CT scan slice; Image size 512x512; Liver

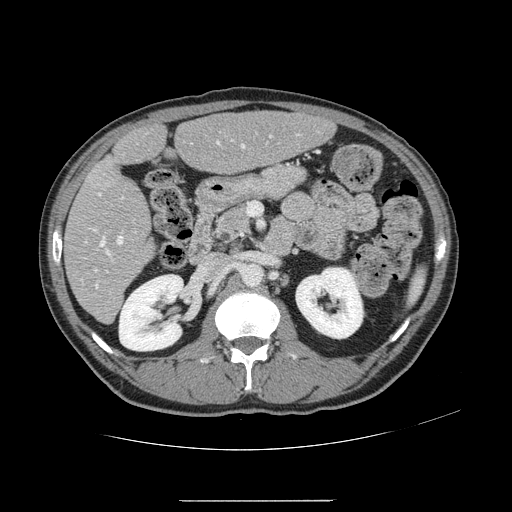
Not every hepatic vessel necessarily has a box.
Hepatic vessel at (121,197,123,198), (217,141,219,143), (98,193,100,195), (107,250,110,256), (81,279,82,281), (95,283,98,287), (100,236,105,246), (241,145,244,147), (90,228,96,230), (117,236,122,243), (112,259,113,261).